512x512 px, Abdomen, CT slice 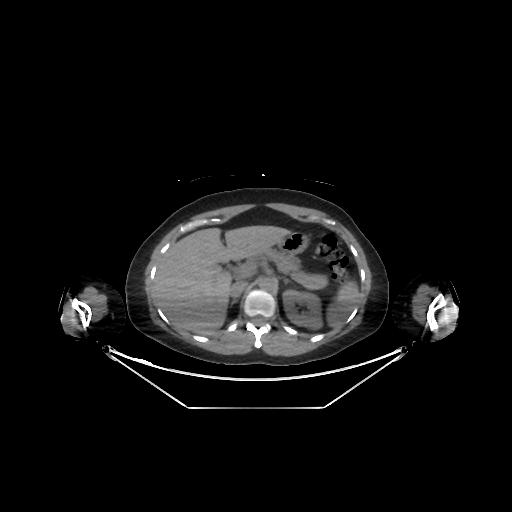
Liver: (x1=150, y1=226, x2=289, y2=338).
Kidney: (x1=282, y1=289, x2=322, y2=330).